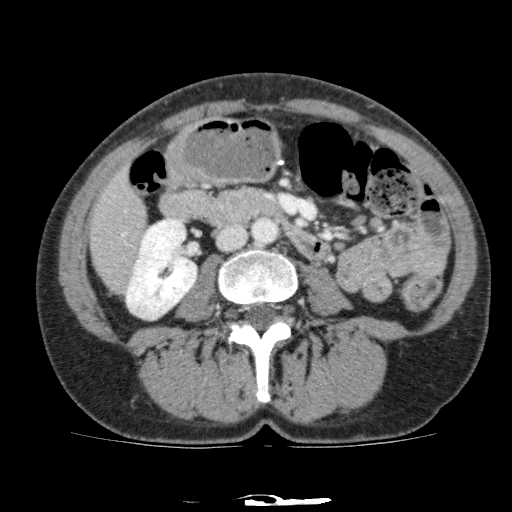

CT slice

The kidney lies within 126, 219, 196, 318. The liver appears at 89, 165, 146, 296.